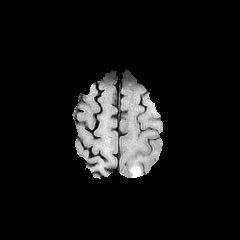
FLAIR MR image.
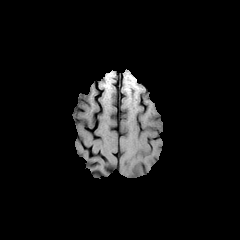
T1-weighted magnetic resonance of the same slice.
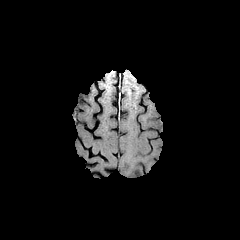
Post-contrast T1-weighted MR.
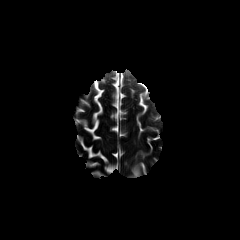
T2-weighted MRI.
The edema is located at [131,167,140,177].